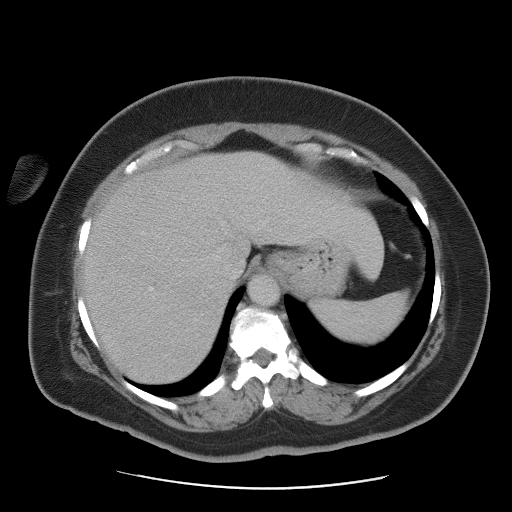
Abdomen. 512x512. CT. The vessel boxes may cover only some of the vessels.
3 hepatic vessel regions are located at box(212, 249, 222, 259); box(142, 231, 144, 233); box(225, 267, 228, 269).